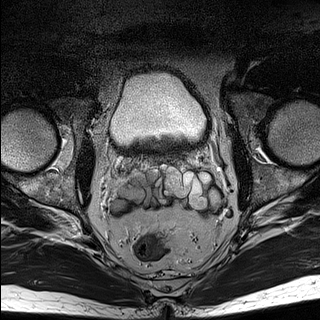
T2-weighted MR image.
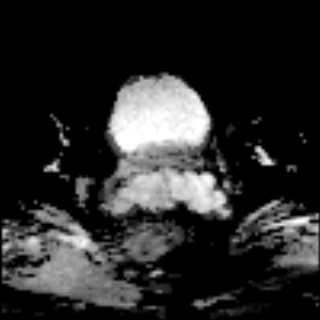
ADC MRI.
Prostate transition zone: l=141, t=141, r=186, b=165.